Computed tomography | Thorax 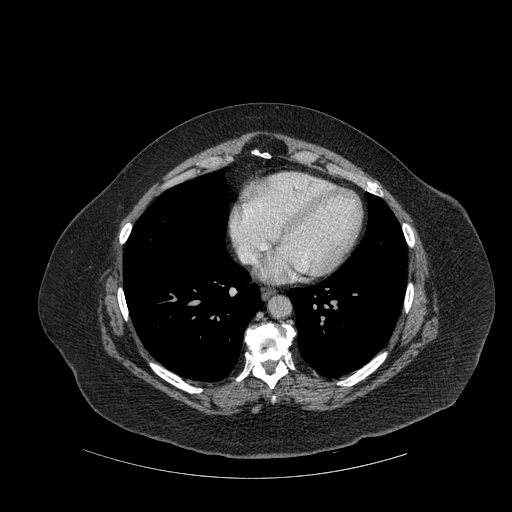

• lung: left=123, top=170, right=260, bottom=381; left=289, top=193, right=405, bottom=377
• bone: left=118, top=288, right=127, bottom=319; left=150, top=363, right=201, bottom=392; left=236, top=323, right=295, bottom=388; left=403, top=224, right=414, bottom=246; left=404, top=284, right=413, bottom=312; left=119, top=223, right=131, bottom=243; left=253, top=150, right=269, bottom=157; left=338, top=353, right=386, bottom=385